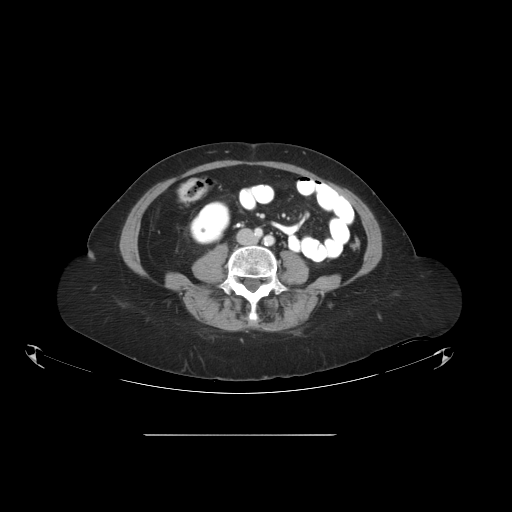 512x512. CT slice.
colon tumor: {"x1": 177, "y1": 177, "x2": 206, "y2": 202}